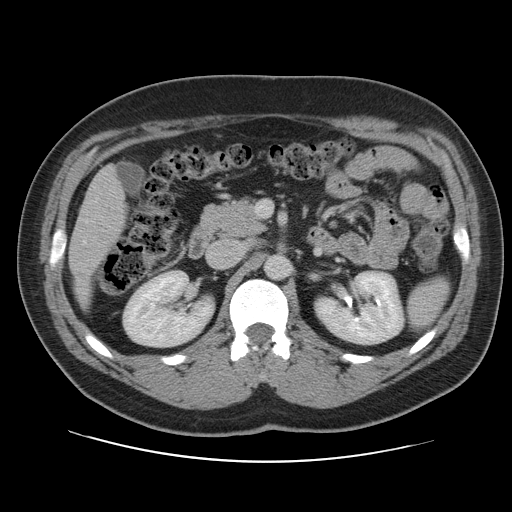

CT image

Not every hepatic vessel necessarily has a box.
hepatic_vessel:
  - (left=108, top=168, right=114, bottom=171)
  - (left=83, top=241, right=85, bottom=243)
  - (left=79, top=218, right=82, bottom=219)
  - (left=86, top=201, right=88, bottom=202)
  - (left=76, top=277, right=88, bottom=303)